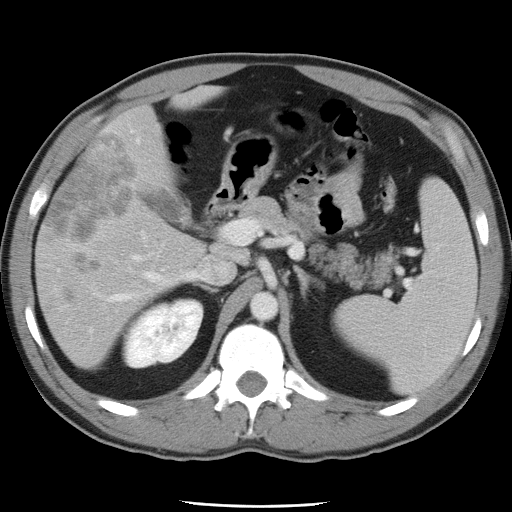 Computed tomography. Abdomen.

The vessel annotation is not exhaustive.
Segmented structures:
• hepatic vessel: [x1=145, y1=273, x2=157, y2=279], [x1=226, y1=220, x2=255, y2=243], [x1=133, y1=255, x2=138, y2=258], [x1=110, y1=295, x2=127, y2=300]